Field of view 328x328 mm | CT slice | 512x512

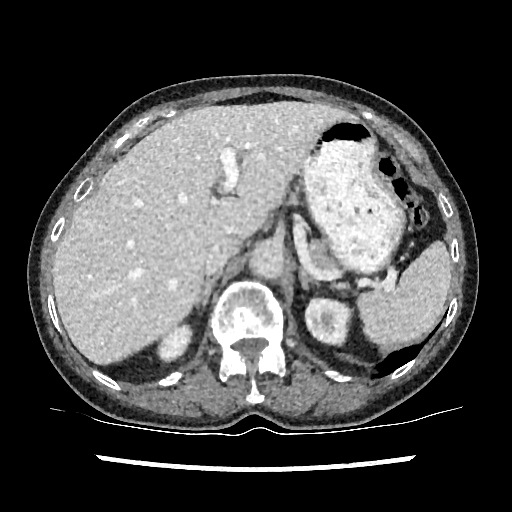 2 kidney regions appear at box(162, 328, 186, 357); box(309, 300, 346, 341). The liver lies within box(53, 102, 350, 363).